Slice index 503, Computed tomography
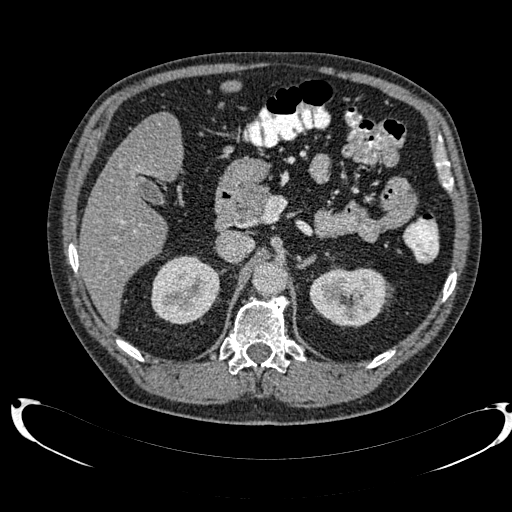
<segmentation>
  <liver><box>221,81,241,91</box>, <box>80,111,183,327</box></liver>
  <kidney><box>151,256,219,323</box>, <box>310,268,387,327</box></kidney>
  <hepatic_lesion><box>151,114,178,137</box></hepatic_lesion>
</segmentation>